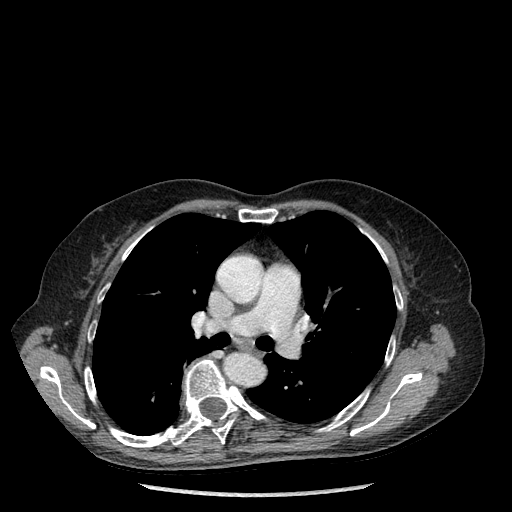 CT scan slice; 512x512 px
12 bone regions are bounded by bbox=[385, 336, 395, 365]; bbox=[109, 359, 265, 447]; bbox=[122, 234, 143, 260]; bbox=[97, 284, 109, 302]; bbox=[84, 367, 95, 402]; bbox=[393, 286, 403, 309]; bbox=[366, 233, 387, 262]; bbox=[39, 366, 95, 428]; bbox=[239, 208, 277, 223]; bbox=[88, 321, 96, 341]; bbox=[350, 371, 422, 436]; bbox=[317, 389, 369, 431]. 2 lung regions are located at bbox=[247, 211, 396, 423]; bbox=[92, 213, 259, 435].